CT slice
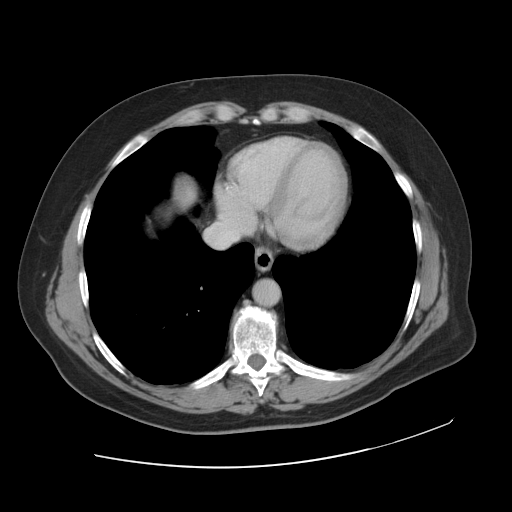
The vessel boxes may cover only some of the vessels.
The liver tumor appears at bbox(179, 178, 190, 191).